Slice 73/83, CT 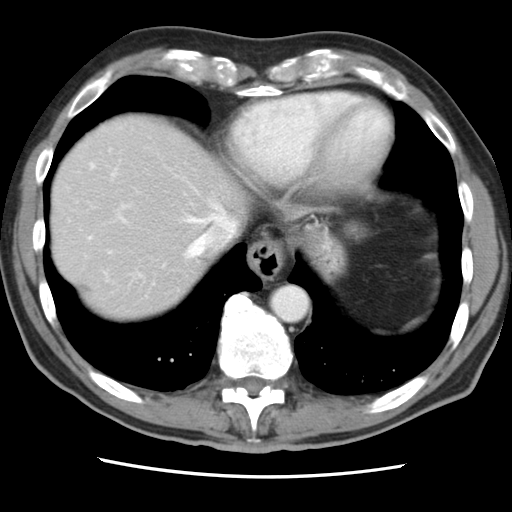 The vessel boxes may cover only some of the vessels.
Hepatic vessel — region(91, 163, 94, 167); region(122, 205, 128, 208); region(105, 272, 108, 280); region(109, 251, 111, 252); region(111, 170, 116, 176); region(187, 204, 223, 223); region(187, 242, 195, 256); region(140, 274, 142, 276); region(120, 215, 124, 221); region(89, 237, 91, 238).